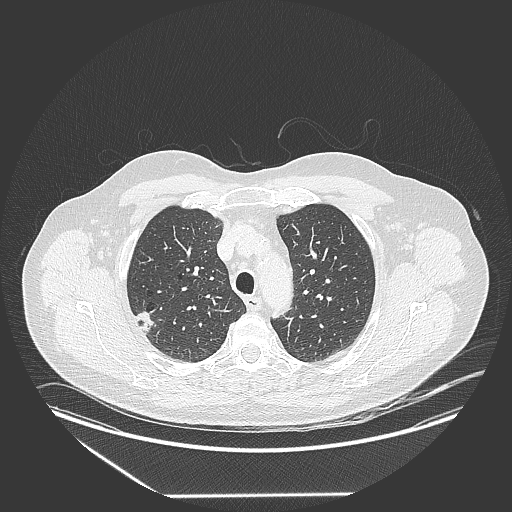 512x512 px; CT slice

Segmented structures:
- lung tumor: 135 310 154 334